512x512; CT image; Slice index 220

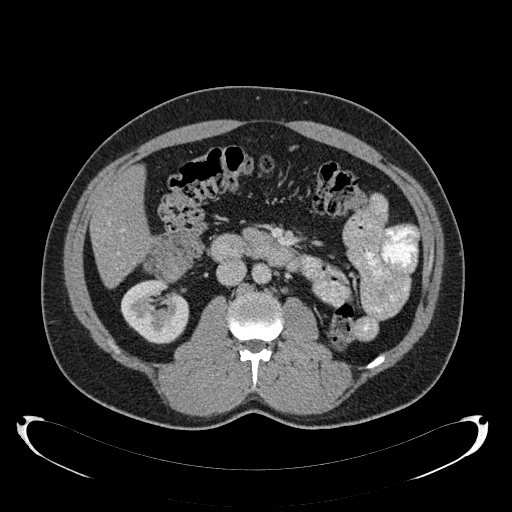 kidney: (121, 281, 188, 342) | liver: (90, 166, 150, 286)